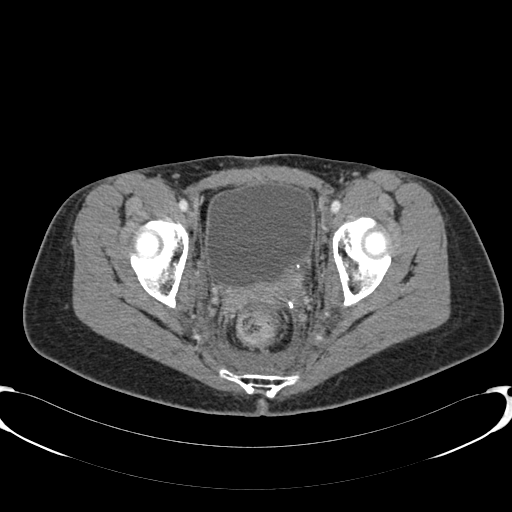 CT slice | Lower abdomen
The urinary bladder is at (left=207, top=184, right=311, bottom=286).